Slice index 187; 512x512 px; CT
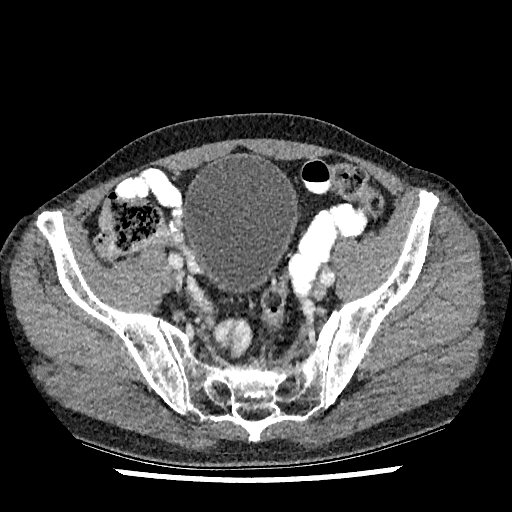 Urinary bladder: rect(184, 156, 296, 292).